Thorax | CT slice | 512x512
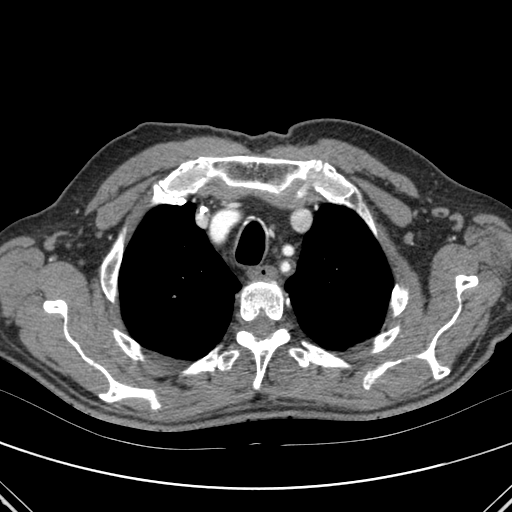 bone:
  - rect(455, 275, 478, 301)
  - rect(391, 285, 408, 315)
  - rect(357, 207, 375, 234)
  - rect(240, 281, 283, 321)
  - rect(372, 326, 399, 352)
  - rect(289, 341, 349, 367)
  - rect(364, 360, 400, 389)
  - rect(183, 348, 238, 374)
  - rect(418, 308, 460, 379)
  - rect(101, 228, 125, 302)
  - rect(152, 156, 356, 206)
  - rect(236, 327, 289, 388)
  - rect(112, 329, 143, 359)
  - rect(43, 299, 160, 409)
lung:
  - rect(118, 202, 241, 360)
  - rect(285, 204, 392, 350)